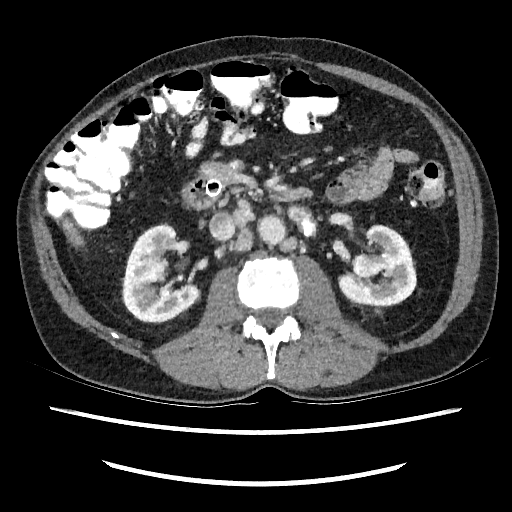

CT scan slice

Kidney: bounding box 340:226:415:304, 124:226:197:322.
Liver: bounding box 64:221:80:244.